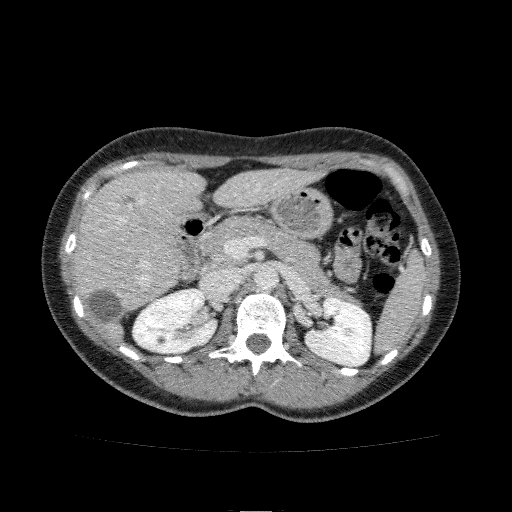
Abdomen | CT image

liver:
  - (214, 168, 324, 208)
  - (73, 168, 204, 341)
kidney:
  - (306, 298, 371, 365)
  - (133, 289, 215, 353)